FLAIR MR image.
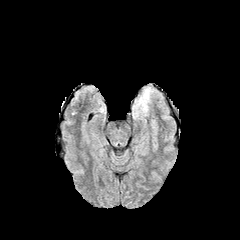
T1-weighted MR image.
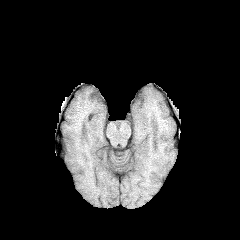
Post-contrast T1-weighted MR.
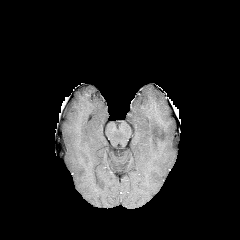
T2-weighted MR.
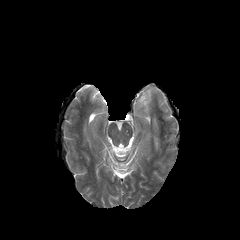
240x240 px | Brain
Annotated regions:
• edema: [137,95,149,112]